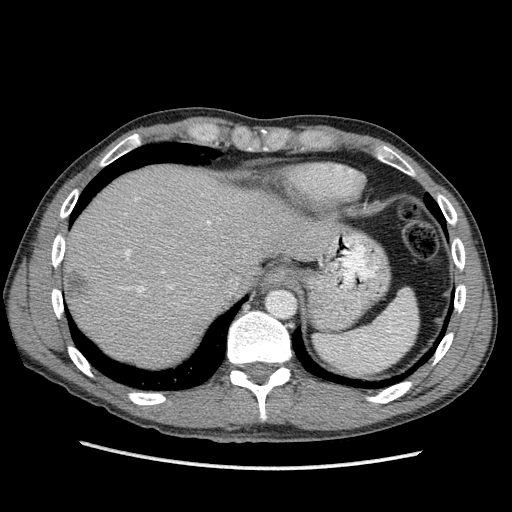

Computed tomography
Annotated regions:
- liver lesion: <box>63,270,89,298</box>
- liver: <box>63,164,341,369</box>